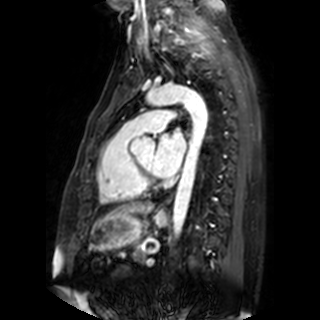
Cardiac, 320x320 px, MR
The left atrium is located at [x1=153, y1=130, x2=185, y2=176].